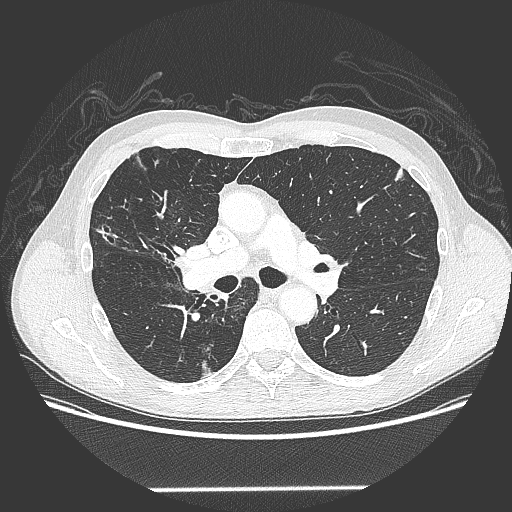

CT image

Lung tumor — l=394, t=167, r=405, b=182.